512x512 px, Liver, CT

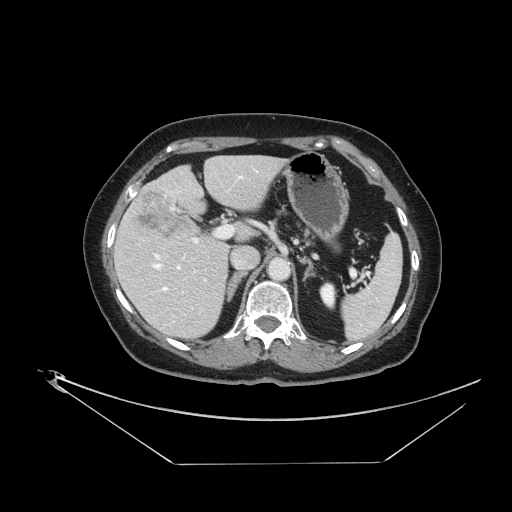
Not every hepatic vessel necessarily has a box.
{
  "liver_tumor": [
    "<box>134,186,182,236</box>"
  ],
  "hepatic_vessel": [
    "<box>176,265,180,269</box>",
    "<box>151,254,162,269</box>",
    "<box>162,286,167,291</box>",
    "<box>215,225,233,237</box>",
    "<box>192,238,197,242</box>"
  ]
}